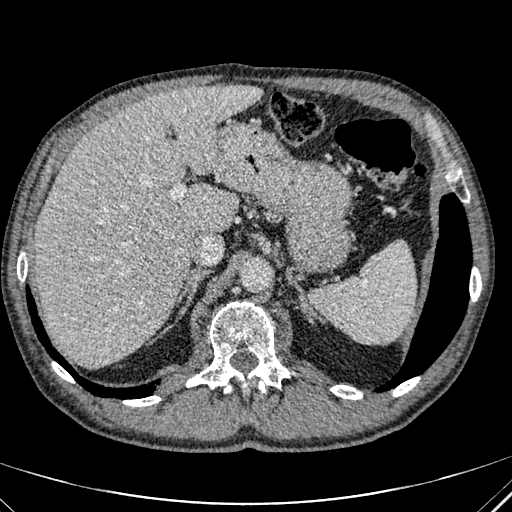

Liver. CT.
The liver is at {"x1": 35, "y1": 85, "x2": 263, "y2": 366}.